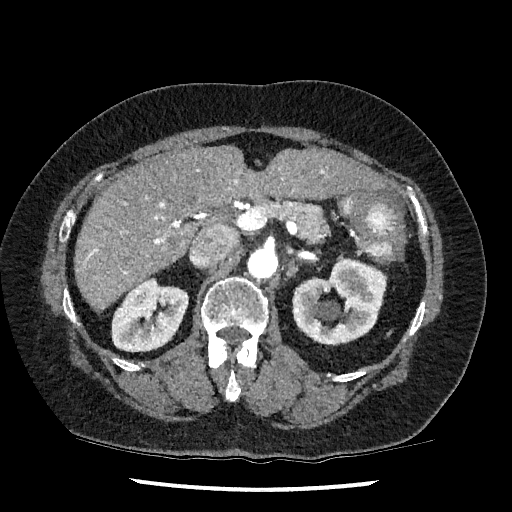

Computed tomography | Abdomen
Liver: bounding box box=[75, 146, 382, 310].
Kidney: bounding box box=[112, 279, 187, 351]; box=[293, 258, 385, 344].